FLAIR MRI.
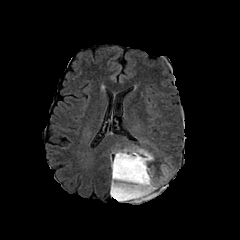
T1-weighted magnetic resonance.
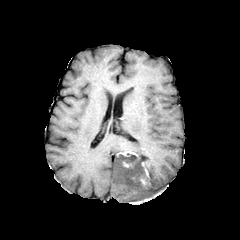
Post-contrast T1-weighted MR.
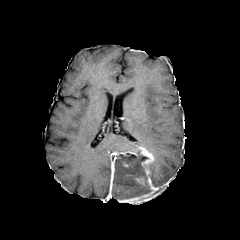
T2-weighted MR.
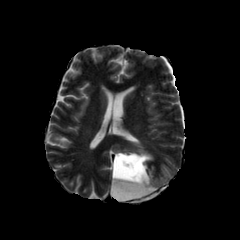
Image size 240x240; Brain
The non-enhancing tumor core lies within <box>112,151,150,201</box>. 3 enhancing tumor regions are bounded by <box>140,149,152,165</box>, <box>110,152,125,196</box>, <box>119,177,157,202</box>. 3 edema regions appear at <box>148,162,159,186</box>, <box>116,180,146,191</box>, <box>117,148,139,153</box>.